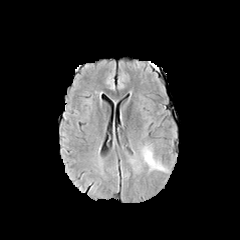
FLAIR MRI.
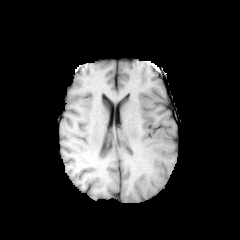
T1-weighted MR image.
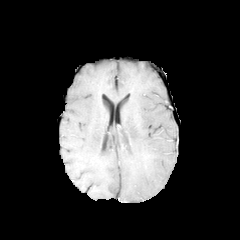
Post-contrast T1-weighted magnetic resonance of the same slice.
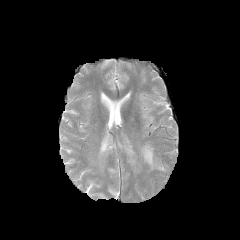
T2-weighted MRI.
Image size 240x240
edema: l=140, t=143, r=169, b=172